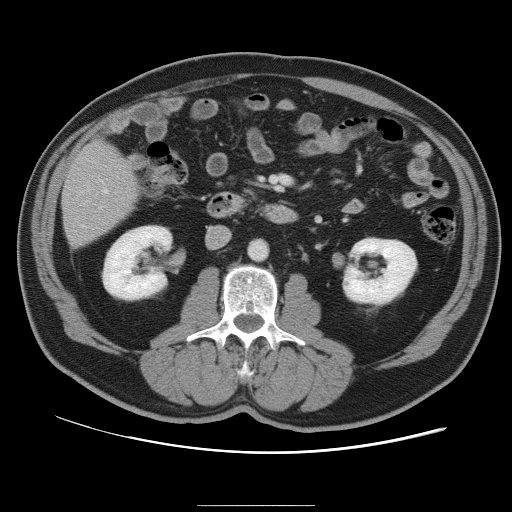
Computed tomography. Abdomen. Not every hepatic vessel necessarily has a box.
Findings:
* hepatic vessel: box=[82, 225, 84, 226]; box=[100, 206, 102, 208]; box=[103, 190, 107, 193]